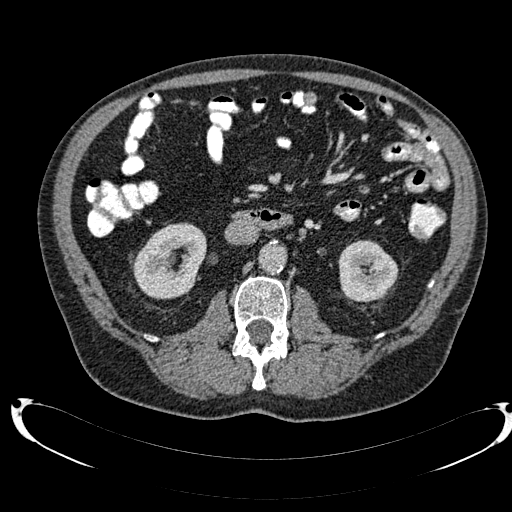 CT scan slice | Abdomen

2 kidney regions are bounded by [x1=133, y1=223, x2=206, y2=298], [x1=339, y1=240, x2=397, y2=301].